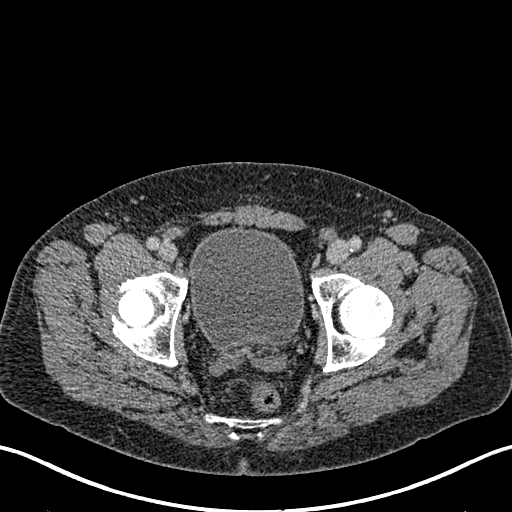
CT image | Lower abdomen
The urinary bladder appears at l=188, t=227, r=303, b=344.